Slice 53 of 89. CT slice.
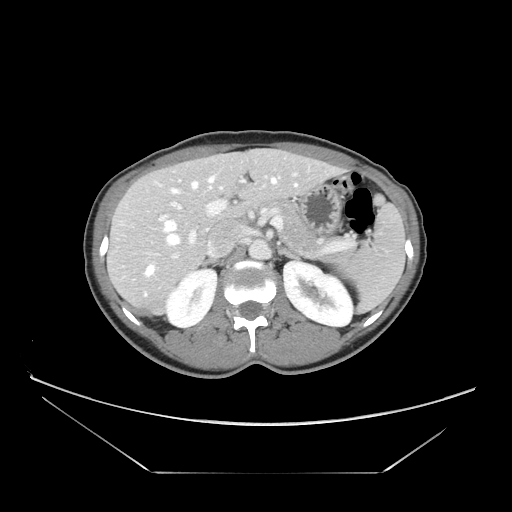
pancreas:
  - l=273, t=201, r=335, b=260
pancreatic_tumor:
  - l=325, t=237, r=343, b=243
  - l=322, t=248, r=356, b=262